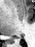

Medial temporal lobe. Magnetic resonance.

2 posterior hippocampus regions appear at region(9, 39, 13, 42); region(18, 37, 21, 38).